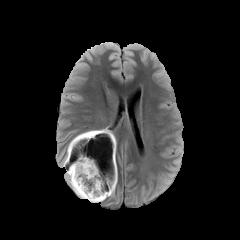
FLAIR MRI.
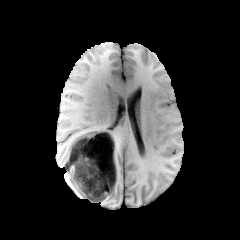
Same slice, T1-weighted MRI.
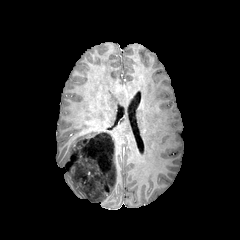
Post-contrast T1-weighted MR image of the same slice.
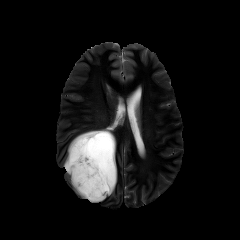
Same slice, T2-weighted MRI.
Brain; 240x240
The non-enhancing tumor core is located at (x1=64, y1=128, x2=115, y2=200). 4 edema regions are located at (x1=67, y1=172, x2=87, y2=198), (x1=108, y1=144, x2=114, y2=162), (x1=90, y1=178, x2=116, y2=201), (x1=64, y1=138, x2=73, y2=164).